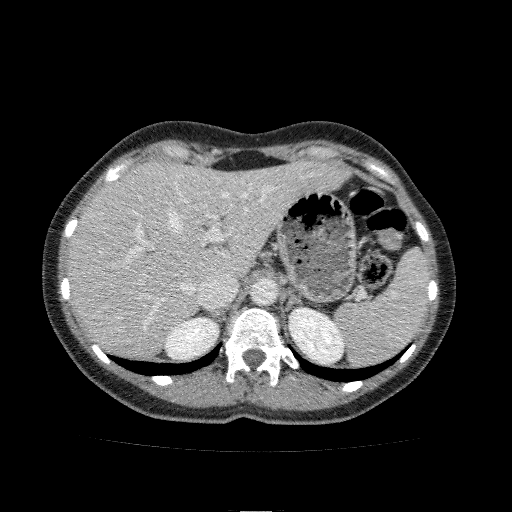

CT scan slice

Kidney: bounding box [x1=289, y1=308, x2=343, y2=363], [x1=165, y1=318, x2=218, y2=358].
Liver: bounding box [x1=67, y1=159, x2=346, y2=356].